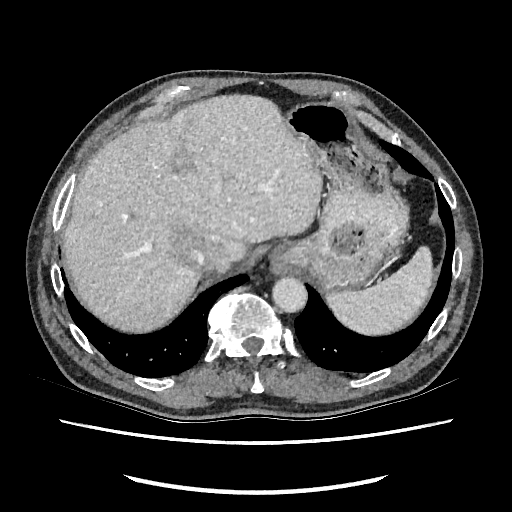 Abdomen | Computed tomography | Image size 512x512
<segmentation>
  <focal_liver_lesion>(172, 150, 196, 173), (171, 228, 208, 267)</focal_liver_lesion>
  <liver>(65, 96, 322, 328)</liver>
</segmentation>